FLAIR MRI.
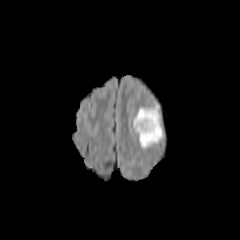
T1-weighted MR image.
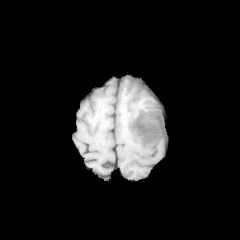
Post-contrast T1-weighted magnetic resonance.
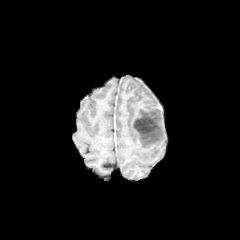
T2-weighted magnetic resonance.
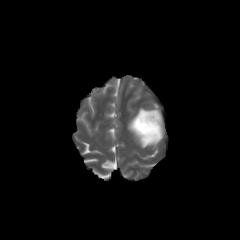
The edema appears at [128, 107, 165, 149]. The non-enhancing tumor core appears at [134, 117, 157, 137].